MRI slice. Medial temporal lobe. Slice 7 of 36. Field of view 35x49 mm.

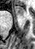
Annotated regions:
* anterior hippocampus: [15, 6, 24, 18]